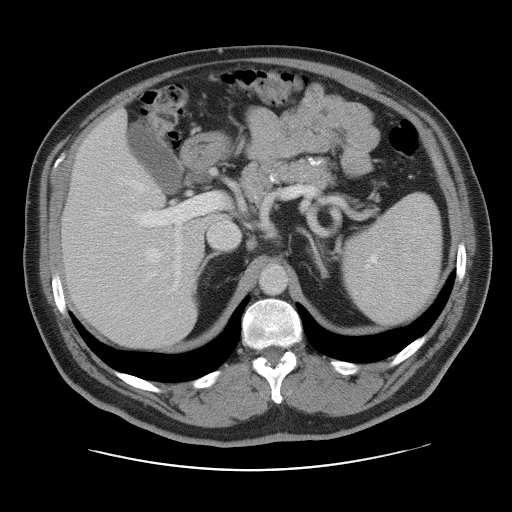
CT slice | 512x512 px

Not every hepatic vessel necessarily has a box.
Hepatic vessel: bounding box [x1=146, y1=249, x2=160, y2=261], [x1=132, y1=193, x2=223, y2=290], [x1=97, y1=210, x2=107, y2=214], [x1=283, y1=188, x2=295, y2=196], [x1=121, y1=180, x2=147, y2=191], [x1=154, y1=190, x2=158, y2=192], [x1=208, y1=225, x2=238, y2=246].